Field of view 240x240 mm; Head; Slice 118/155
FLAIR magnetic resonance.
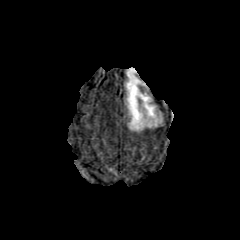
T1-weighted MR image.
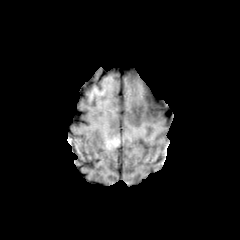
Post-contrast T1-weighted MR.
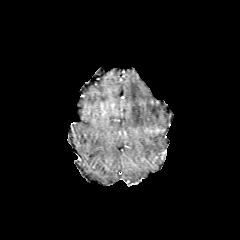
T2-weighted MR.
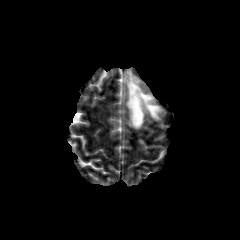
Annotated regions:
* edema: box=[125, 68, 161, 130]